CT image. Image size 512x512. Slice 573 of 856.
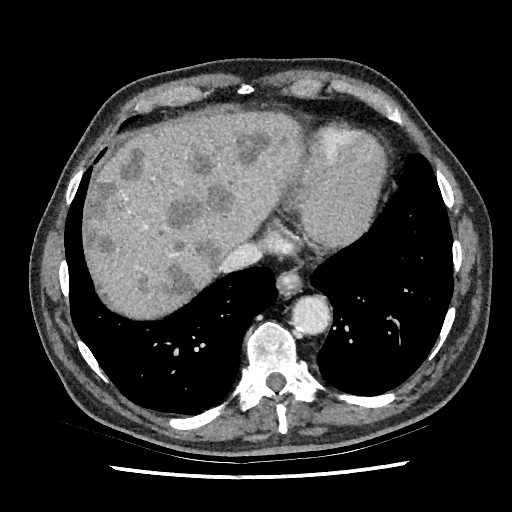

The liver is located at x1=87, y1=111, x2=301, y2=316. 11 focal liver lesion regions are bounded by x1=292, y1=130, x2=301, y2=150; x1=164, y1=184, x2=235, y2=228; x1=191, y1=142, x2=211, y2=173; x1=135, y1=271, x2=148, y2=293; x1=162, y1=264, x2=193, y2=293; x1=120, y1=148, x2=146, y2=181; x1=195, y1=239, x2=222, y2=271; x1=236, y1=132, x2=272, y2=165; x1=278, y1=136, x2=287, y2=146; x1=84, y1=181, x2=118, y2=252; x1=172, y1=241, x2=184, y2=252.